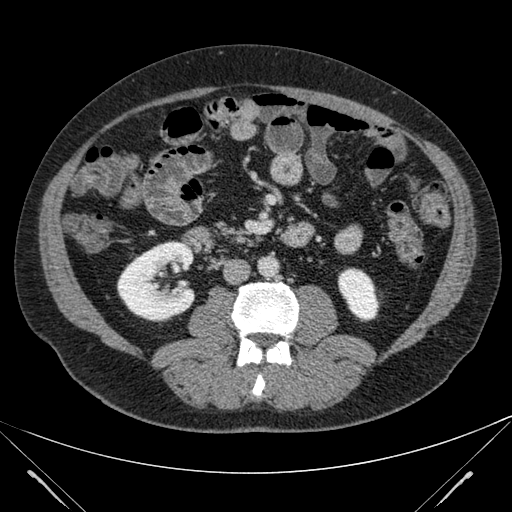 Computed tomography | 512x512 px
kidney: bbox(339, 269, 377, 319); bbox(118, 242, 193, 319)